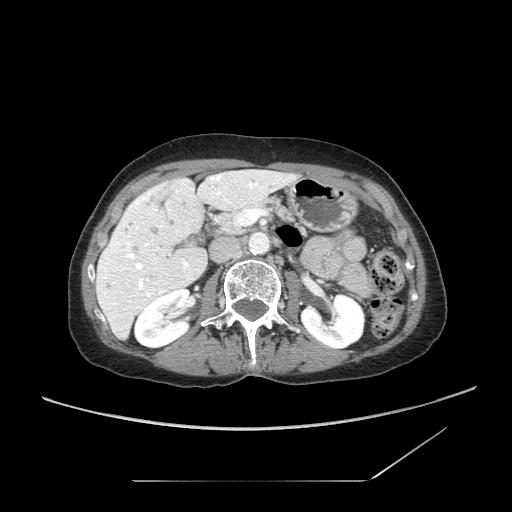
CT scan slice. Image size 512x512. {"pancreas": ["(252,197,294,223)", "(210,209,246,233)"]}